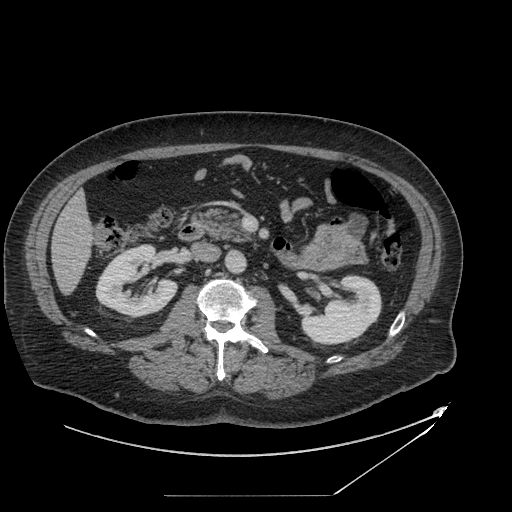 CT image
Annotated regions:
• pancreas: <bbox>191, 207, 252, 241</bbox>